CT scan slice, Slice 202/536, Image size 512x512

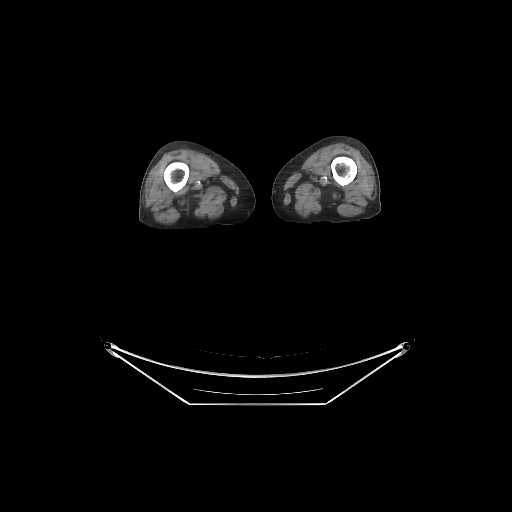

Bone: bounding box rect(164, 162, 188, 192); rect(331, 157, 356, 185).